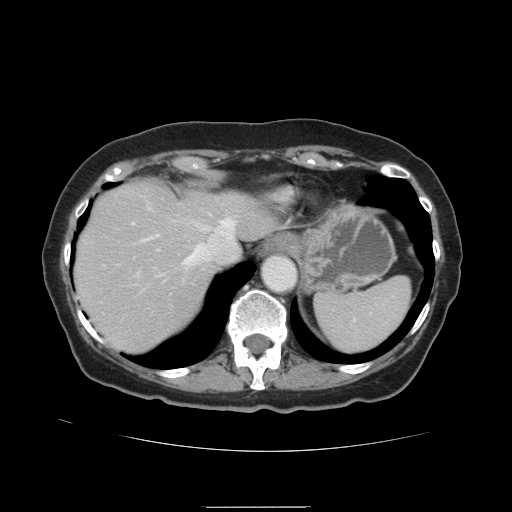
Liver, 512x512, CT slice

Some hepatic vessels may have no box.
{
  "hepatic_vessel": [
    "region(220, 218, 234, 236)",
    "region(182, 244, 209, 267)",
    "region(131, 223, 132, 224)",
    "region(215, 229, 217, 232)"
  ]
}